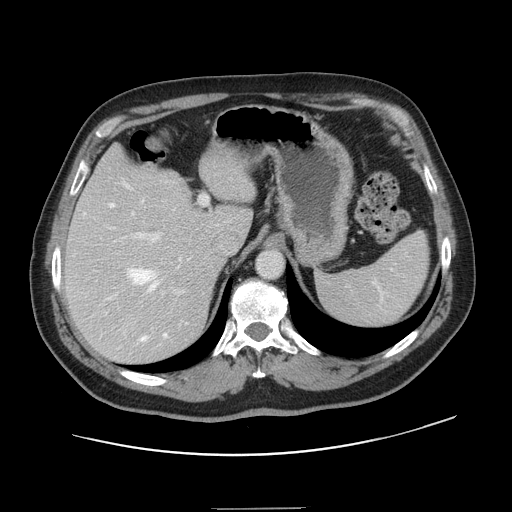 CT image; Abdomen
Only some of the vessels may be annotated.
Hepatic vessel = (left=151, top=235, right=157, bottom=241), (left=150, top=280, right=158, bottom=290), (left=179, top=258, right=181, bottom=260), (left=123, top=183, right=130, bottom=188), (left=109, top=203, right=114, bottom=207), (left=136, top=233, right=146, bottom=237), (left=175, top=291, right=184, bottom=293), (left=129, top=269, right=154, bottom=283), (left=111, top=227, right=113, bottom=228), (left=163, top=333, right=166, bottom=337), (left=141, top=336, right=147, bottom=340).